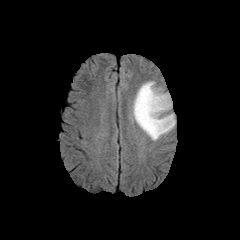
FLAIR MR.
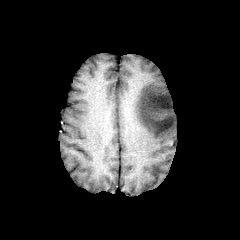
Same slice, T1-weighted magnetic resonance.
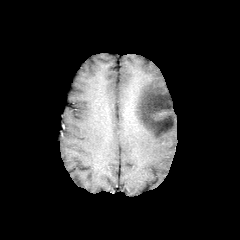
Post-contrast T1-weighted magnetic resonance.
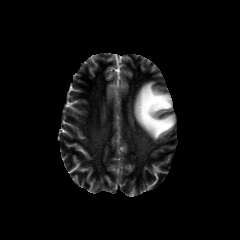
T2-weighted MR.
- edema: 132, 81, 175, 141